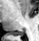
Magnetic resonance. Medial temporal lobe. Posterior hippocampus = 14,31,23,35.